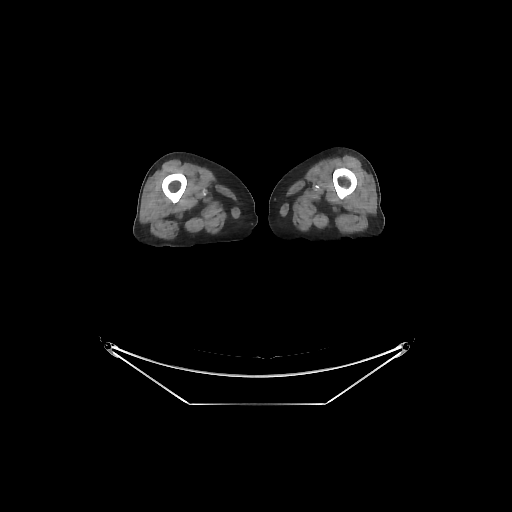

CT slice

Bone — (left=162, top=172, right=186, bottom=203), (left=333, top=168, right=356, bottom=198).